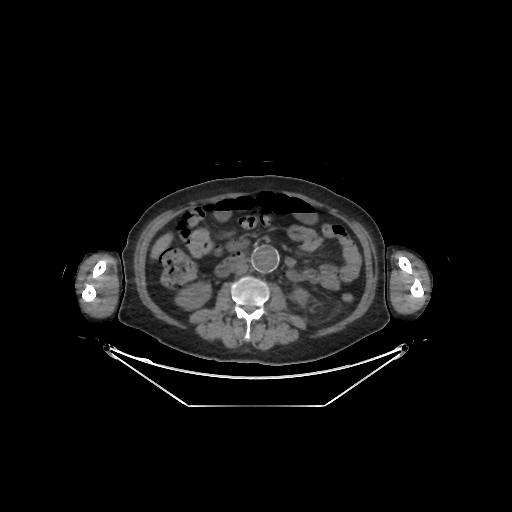
Abdomen | Computed tomography
3 bone regions appear at (left=82, top=260, right=106, bottom=301), (left=231, top=277, right=268, bottom=339), (left=398, top=256, right=423, bottom=298). The liver is bounded by (left=152, top=235, right=170, bottom=257). 2 kidney regions appear at (left=175, top=281, right=211, bottom=310), (left=290, top=287, right=309, bottom=307).